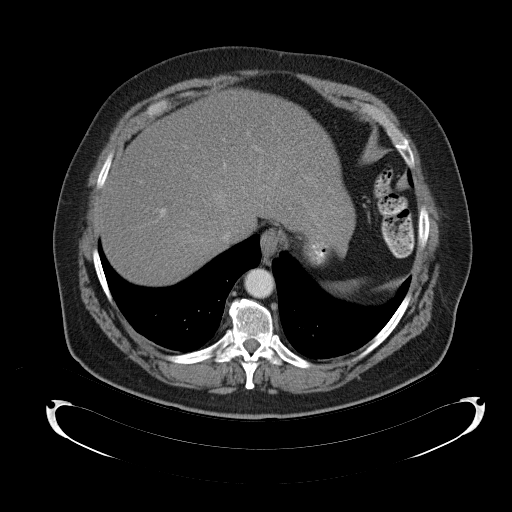 CT scan slice | Abdomen | Image size 512x512

- spleen: 325,280,367,295